FLAIR magnetic resonance.
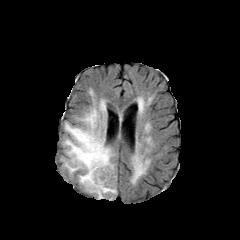
T1-weighted MR.
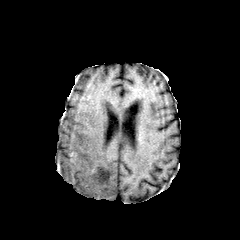
Post-contrast T1-weighted magnetic resonance.
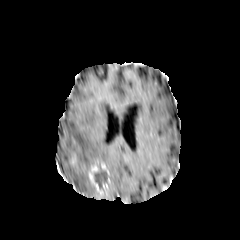
T2-weighted MR image.
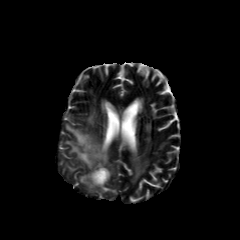
- non-enhancing tumor core: bbox=[94, 163, 109, 191]
- edema: bbox=[62, 99, 115, 197]; bbox=[106, 181, 116, 195]; bbox=[135, 162, 143, 176]
- enhancing tumor: bbox=[88, 165, 103, 195]